Slice 293/771; Field of view 400x400 mm; 512x512; CT; Liver
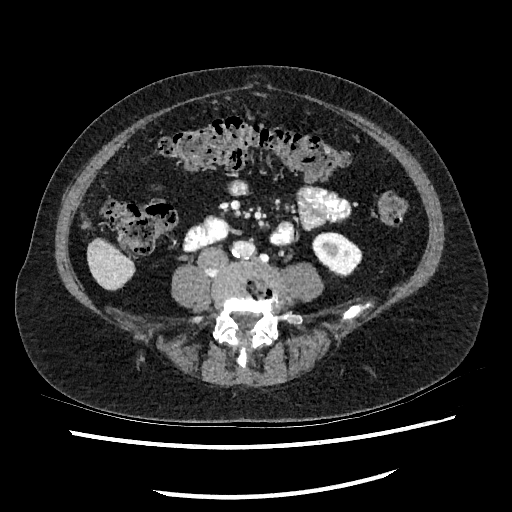

<segmentation>
  <kidney>313,233,360,273</kidney>
  <liver>89,241,133,288</liver>
</segmentation>